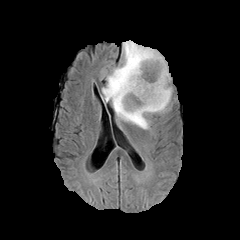
FLAIR MRI.
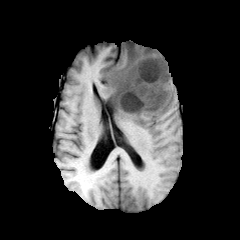
T1-weighted MR image of the same slice.
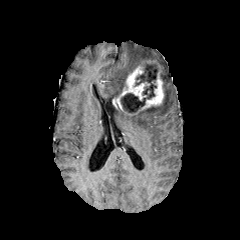
Post-contrast T1-weighted magnetic resonance of the same slice.
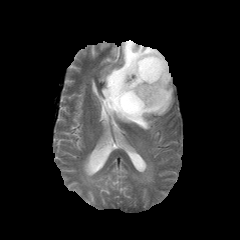
T2-weighted MR image.
240x240
Findings:
* edema: 102, 40, 173, 129
* enhancing tumor: 112, 59, 164, 113
* non-enhancing tumor core: 120, 64, 158, 113